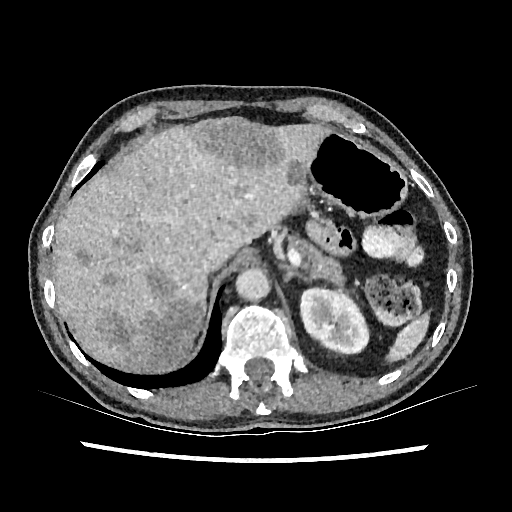
Liver | Computed tomography

<segmentation>
  <focal_liver_lesion><box>286,160,307,185</box>, <box>101,272,120,286</box>, <box>124,240,141,252</box>, <box>196,120,282,170</box>, <box>130,214,140,226</box>, <box>143,180,153,189</box>, <box>234,187,245,198</box>, <box>241,215,254,225</box>, <box>95,269,201,370</box>, <box>75,249,92,265</box></focal_liver_lesion>
  <liver><box>55,121,328,370</box>, <box>184,331,197,356</box></liver>
  <kidney><box>301,289,368,353</box></kidney>
</segmentation>